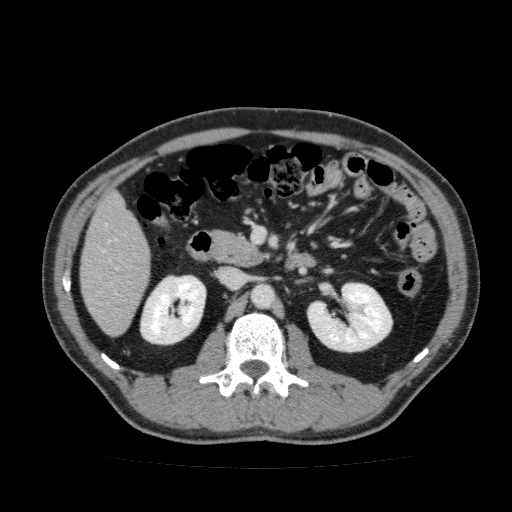 512x512 | CT

{"kidney": ["(308, 283, 391, 351)", "(140, 276, 205, 344)"], "liver": ["(79, 190, 151, 336)"]}